CT scan slice; Slice 297 of 689

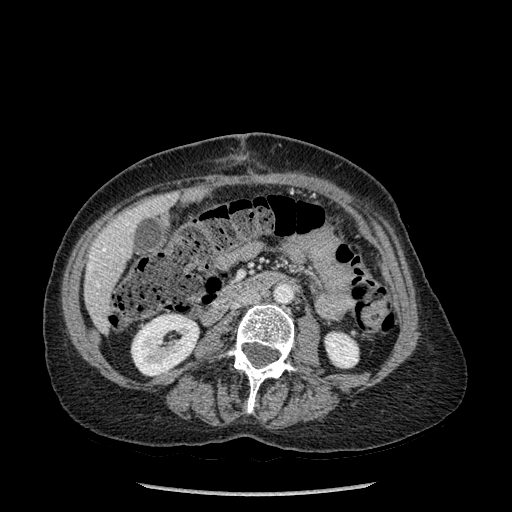 liver:
  - <box>84,193,176,333</box>
bone:
  - <box>227,303,295,413</box>
kidney:
  - <box>132,315,198,375</box>
  - <box>325,333,358,367</box>